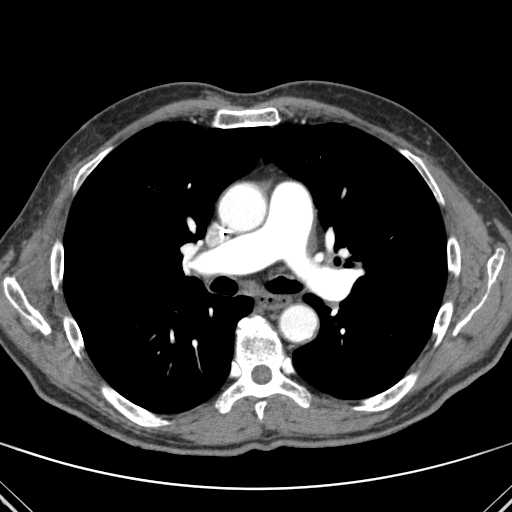

Chest, Computed tomography

Bone: bounding box 74, 148, 109, 187; 64, 317, 83, 356; 3, 277, 50, 334; 401, 150, 443, 203; 433, 302, 452, 345; 447, 237, 460, 275; 102, 387, 168, 426; 353, 374, 417, 411; 213, 107, 279, 128; 487, 252, 503, 287; 51, 242, 63, 289; 216, 316, 309, 419; 453, 296, 485, 335.
Lung: bounding box 63, 122, 446, 413.